Slice index 67, CT slice
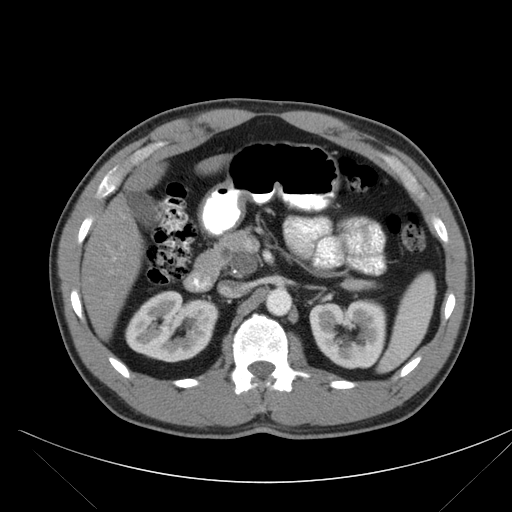

The pancreatic tumor is located at 220, 247, 256, 275. The pancreas is at 213, 226, 258, 279.